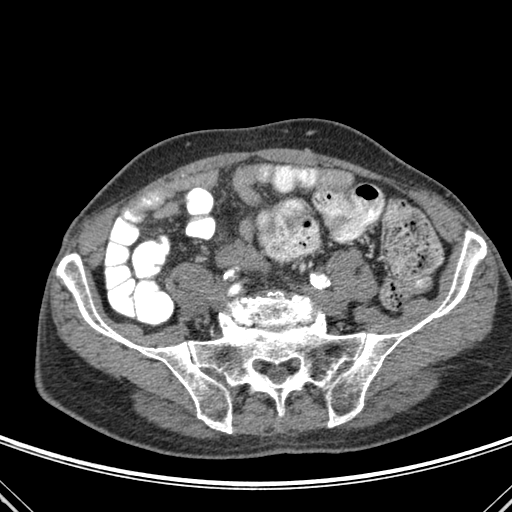
CT scan slice
Bone: bounding box box=[56, 230, 486, 433].